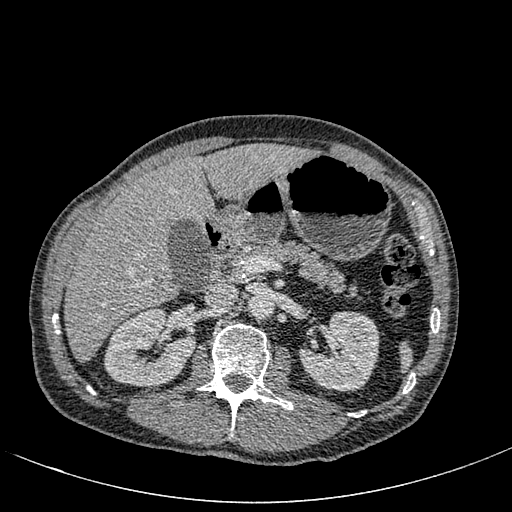
CT
<segmentation>
  <kidney>299,312,378,390; 104,309,195,385</kidney>
  <liver>64,144,318,361</liver>
</segmentation>